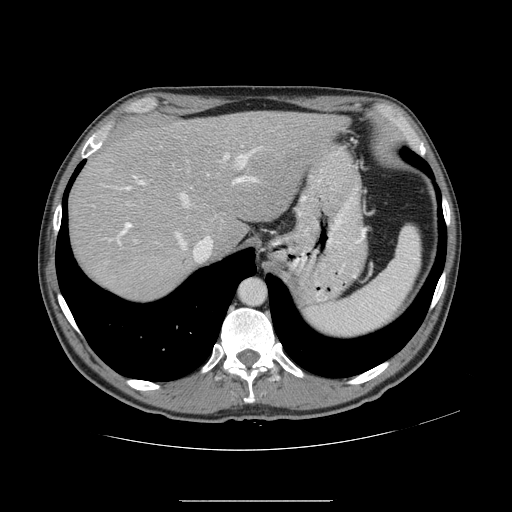

CT image; Liver

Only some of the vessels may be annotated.
Hepatic vessel: (left=196, top=236, right=211, bottom=248), (left=236, top=148, right=260, bottom=166), (left=133, top=176, right=143, bottom=184), (left=175, top=233, right=185, bottom=249), (left=116, top=222, right=131, bottom=242), (left=109, top=239, right=112, bottom=240), (left=118, top=187, right=130, bottom=189), (left=224, top=153, right=228, bottom=159), (left=180, top=194, right=188, bottom=206), (left=232, top=177, right=257, bottom=184).